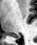

MR; Hippocampus
The posterior hippocampus lies within 14, 36, 19, 38.